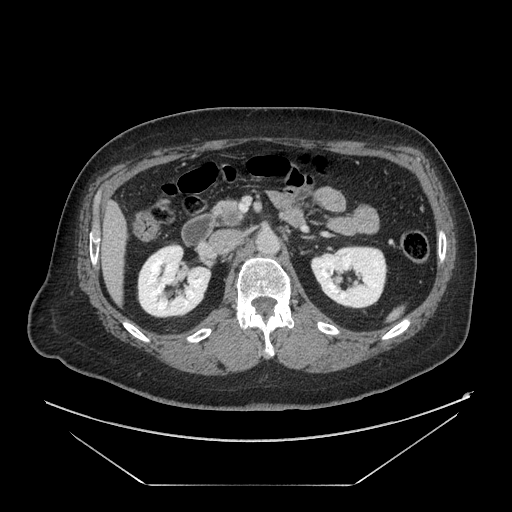 CT image, Image size 512x512

Pancreas = left=214, top=200, right=242, bottom=225.
Pancreatic tumor = left=223, top=211, right=236, bottom=224.